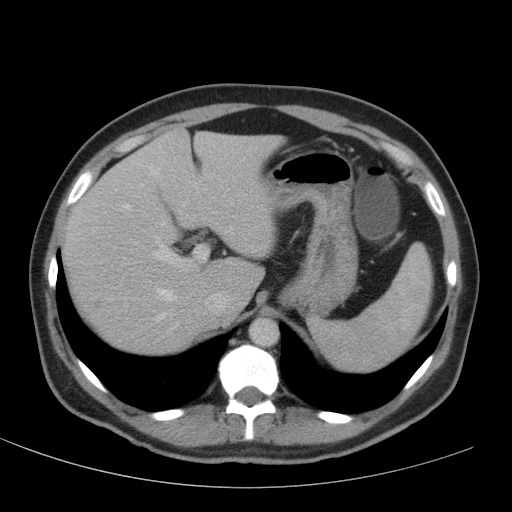
CT scan slice, Image size 512x512

The liver lesion lies within [92,297,107,310]. The liver appears at [63,127,280,352].